Slice index 57 | Head | Field of view 240x240 mm
FLAIR MRI.
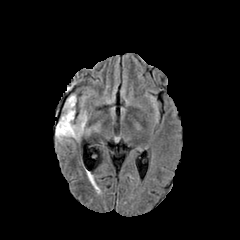
T1-weighted MR.
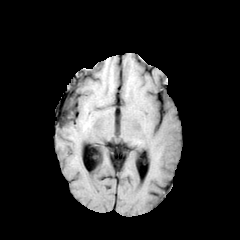
Post-contrast T1-weighted MR image.
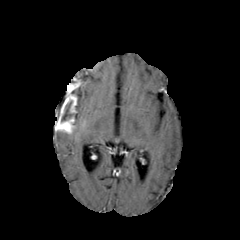
T2-weighted MR image.
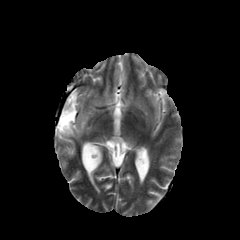
non-enhancing_tumor_core:
  - bbox=[56, 87, 79, 125]
  - bbox=[73, 116, 84, 128]
edema:
  - bbox=[55, 122, 85, 143]
  - bbox=[74, 107, 88, 121]
enhancing_tumor:
  - bbox=[67, 84, 75, 93]
  - bbox=[55, 117, 74, 133]
  - bbox=[60, 94, 77, 116]